Brain. 240x240. Slice 116 of 155.
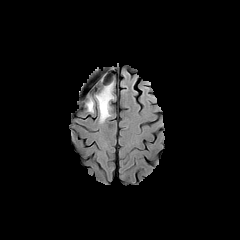
FLAIR MR image.
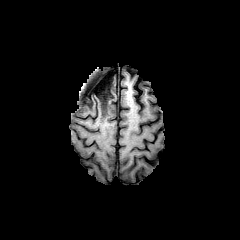
T1-weighted magnetic resonance.
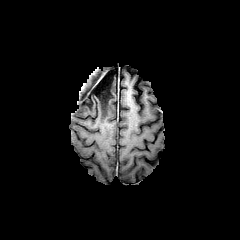
Post-contrast T1-weighted magnetic resonance.
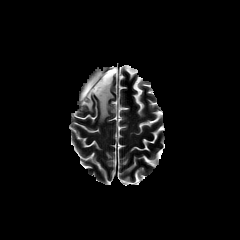
T2-weighted MR.
2 non-enhancing tumor core regions are located at 84, 82, 111, 105; 96, 106, 105, 124. The edema appears at 86, 83, 114, 119.